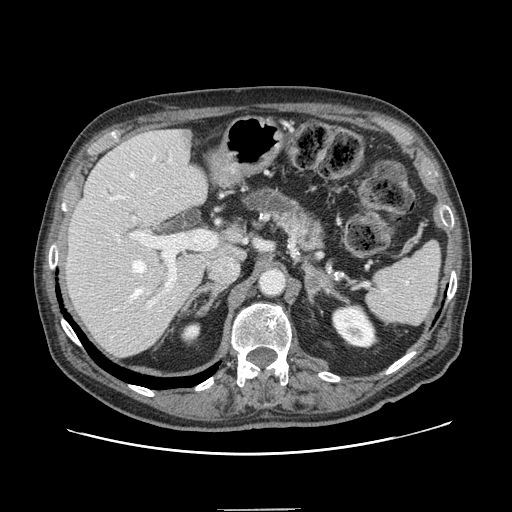 512x512 | CT
Annotated regions:
• pancreas: (left=240, top=184, right=330, bottom=250)